FLAIR magnetic resonance.
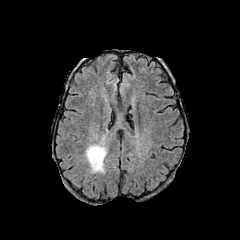
T1-weighted magnetic resonance.
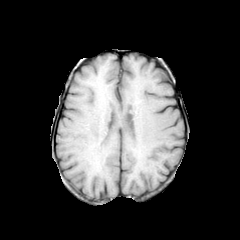
Post-contrast T1-weighted MRI.
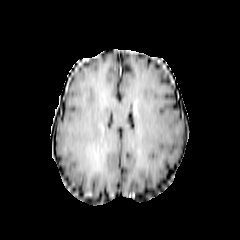
T2-weighted MRI.
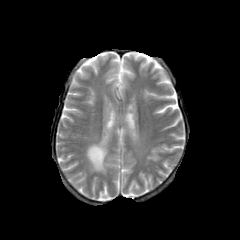
Head. 240x240 px.
The edema is bounded by region(84, 129, 109, 174). The non-enhancing tumor core is located at region(90, 147, 105, 170).